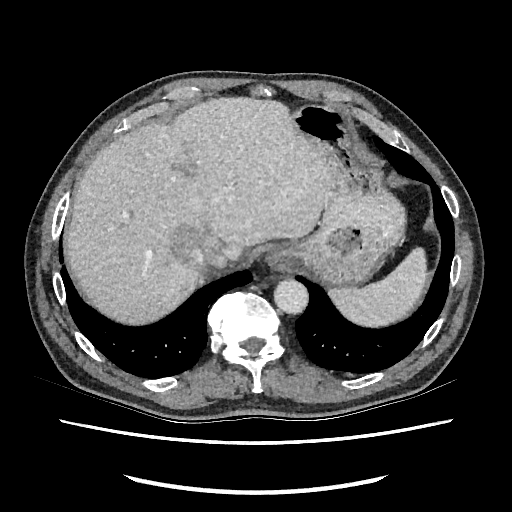

512x512. Abdomen. Computed tomography.
2 hepatic lesion regions are located at region(174, 163, 198, 176); region(171, 225, 210, 264). The liver is bounded by region(68, 99, 331, 320).